CT scan slice

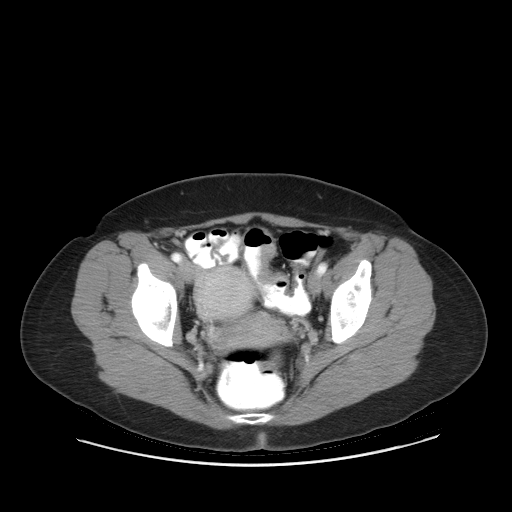
<segmentation>
  <colon_tumor>256, 244, 306, 295</colon_tumor>
</segmentation>